Slice 106/151, CT slice 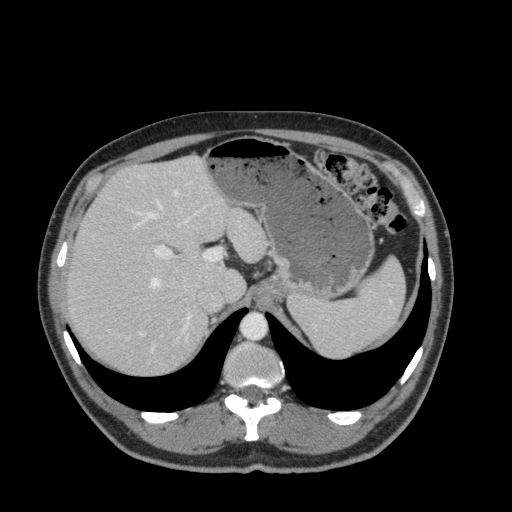 Annotated regions:
- liver: <bbox>353, 256, 405, 352</bbox>, <bbox>67, 156, 267, 373</bbox>